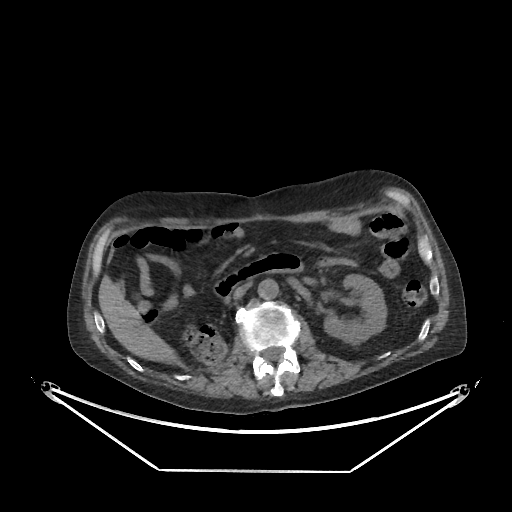

Computed tomography. 512x512 px.
Liver = region(99, 276, 176, 360).
Kidney = region(318, 274, 386, 343).